CT slice. 512x512. Image width 500 mm. Liver. 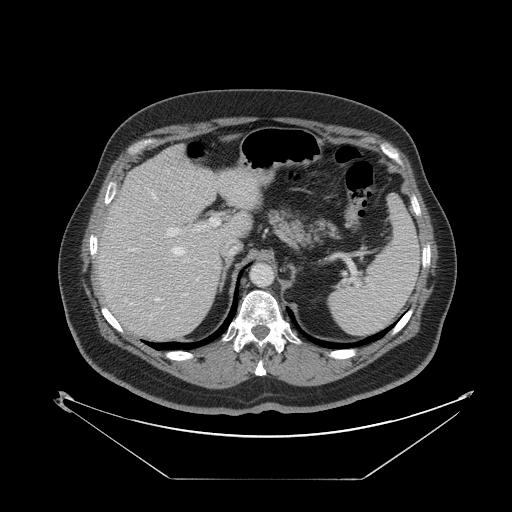
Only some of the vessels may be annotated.
Annotated regions:
* hepatic vessel: <box>172,246,185,255</box>, <box>197,277,199,279</box>, <box>193,224,206,231</box>, <box>129,248,135,251</box>, <box>130,302,132,304</box>, <box>184,293,187,295</box>, <box>210,218,219,225</box>, <box>183,260,188,261</box>, <box>151,191,157,200</box>, <box>167,228,180,236</box>, <box>155,297,161,301</box>